Brain
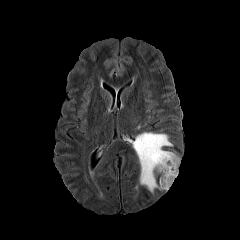
FLAIR MR.
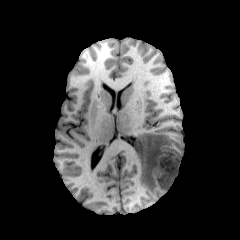
Same slice, T1-weighted MR image.
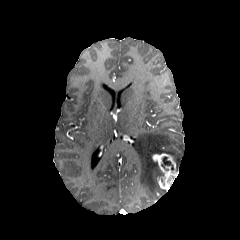
Post-contrast T1-weighted MR image.
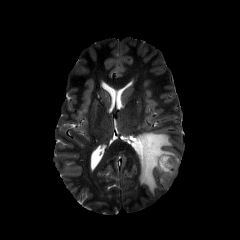
Same slice, T2-weighted MRI.
Annotated regions:
* edema: {"x1": 133, "y1": 132, "x2": 179, "y2": 197}
* non-enhancing tumor core: {"x1": 161, "y1": 156, "x2": 174, "y2": 170}, {"x1": 154, "y1": 162, "x2": 164, "y2": 185}
* enhancing tumor: {"x1": 151, "y1": 154, "x2": 178, "y2": 189}